CT

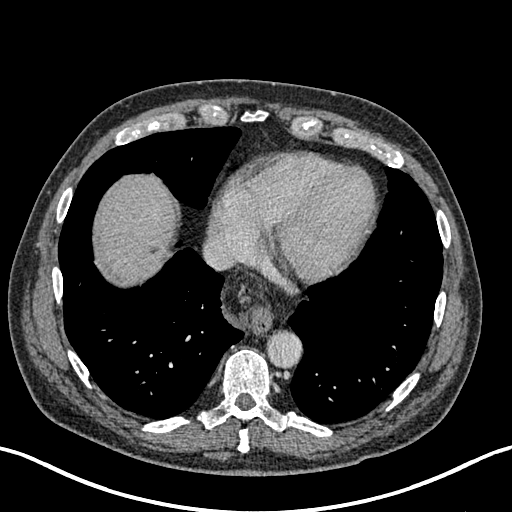

{
  "focal_liver_lesion": [
    "[148,246,160,255]"
  ],
  "liver": [
    "[94,175,177,282]"
  ]
}